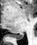
MRI slice. Hippocampus.

Posterior hippocampus = 13:32:23:39.